Field of view 363 mm wide, 5.00 mm slice spacing, Liver, CT slice, Image size 512x512
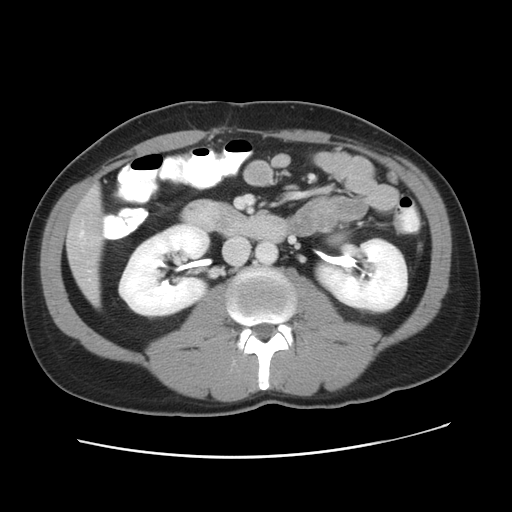
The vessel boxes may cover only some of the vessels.
• hepatic vessel: rect(78, 231, 83, 242)